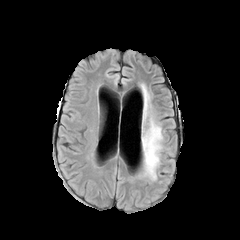
FLAIR magnetic resonance.
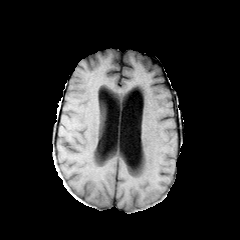
T1-weighted magnetic resonance of the same slice.
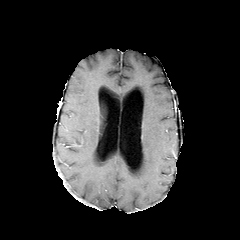
Post-contrast T1-weighted MR of the same slice.
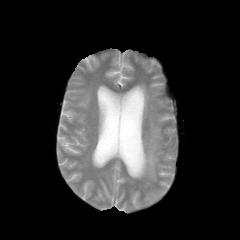
Same slice, T2-weighted MRI.
Head | 240x240
The edema is at (139,84,162,180).